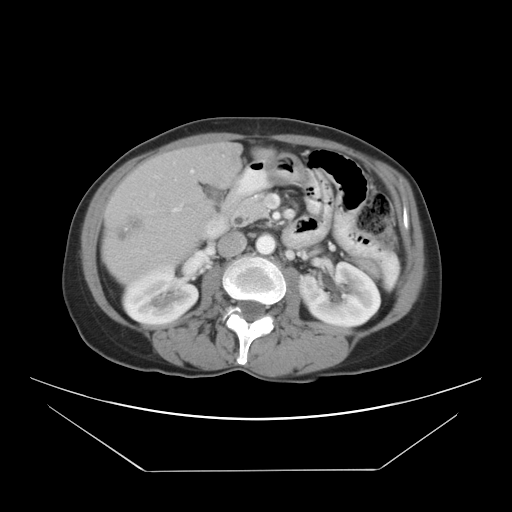

Liver | CT
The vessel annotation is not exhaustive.
10 hepatic vessel regions are bounded by 210, 219, 213, 223; 189, 170, 190, 172; 171, 202, 182, 211; 174, 177, 175, 179; 204, 226, 207, 230; 149, 192, 153, 196; 158, 254, 160, 256; 173, 256, 175, 258; 159, 209, 162, 209; 108, 239, 112, 241. The liver tumor is at 116, 217, 144, 243.